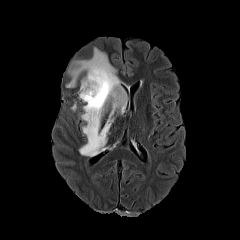
FLAIR MR.
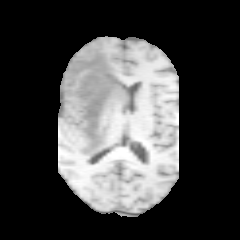
T1-weighted MRI.
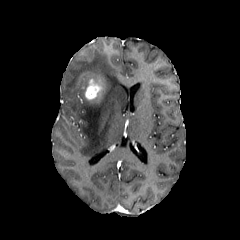
Post-contrast T1-weighted MR.
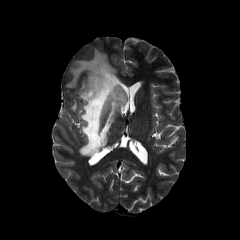
T2-weighted MRI of the same slice.
Head | Image size 240x240
The edema lies within region(66, 48, 126, 156). The enhancing tumor lies within region(77, 72, 101, 100).